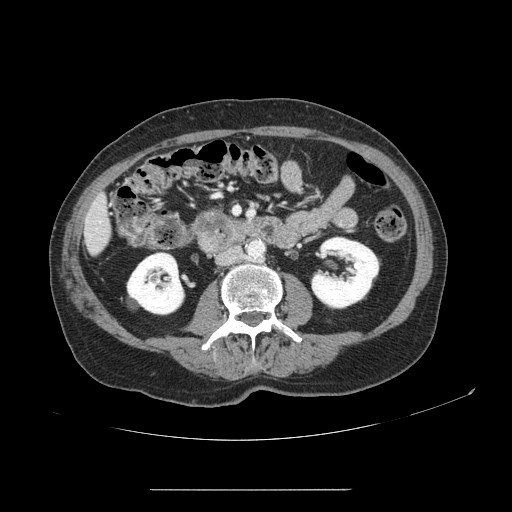
CT scan slice. 512x512. <segmentation>
  <pancreas><bbox>193, 207, 248, 250</bbox></pancreas>
</segmentation>